Slice 323 of 630 | CT

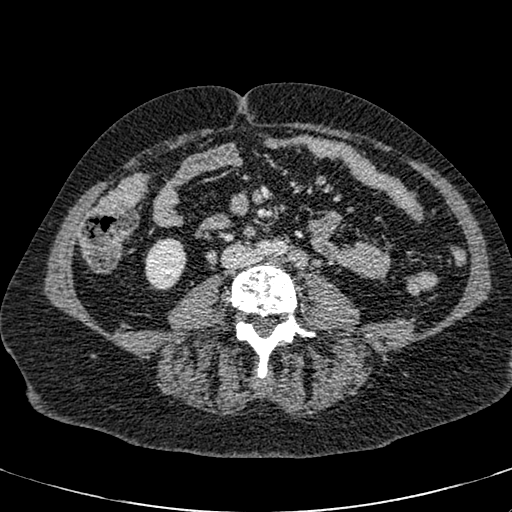
The kidney is located at box=[146, 239, 185, 288].